CT scan slice, Slice 115 of 141 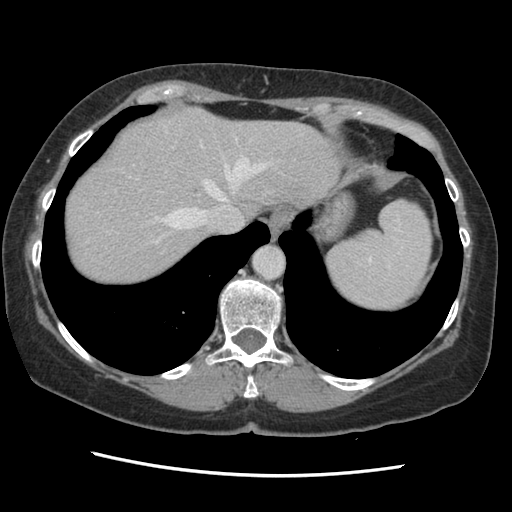 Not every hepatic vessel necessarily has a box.
{"hepatic_vessel": ["[x1=204, y1=180, x2=226, y2=200]", "[x1=152, y1=237, x2=160, y2=243]", "[x1=173, y1=141, x2=175, y2=147]", "[x1=225, y1=158, x2=270, y2=190]", "[x1=234, y1=136, x2=237, y2=140]", "[x1=164, y1=127, x2=165, y2=130]", "[x1=158, y1=208, x2=204, y2=229]"]}